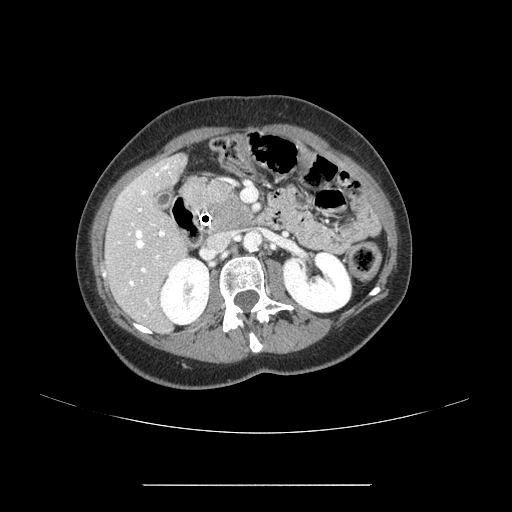 CT scan slice
pancreas: 182:176:255:237 | pancreatic tumor: 207:196:256:231